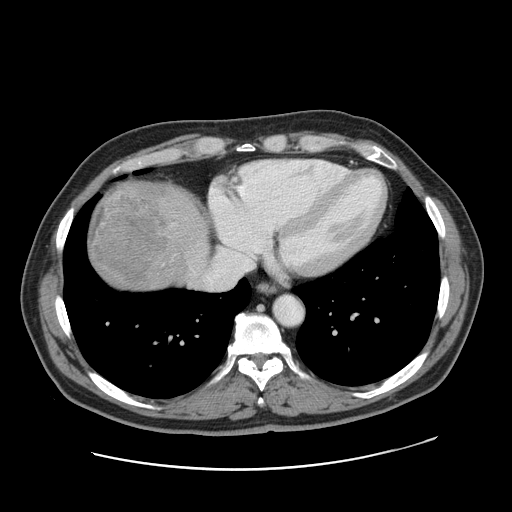

CT image, Liver
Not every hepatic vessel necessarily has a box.
Segmented structures:
• liver tumor: (x1=90, y1=184, x2=163, y2=283)